CT slice; Slice 57/109; Abdomen

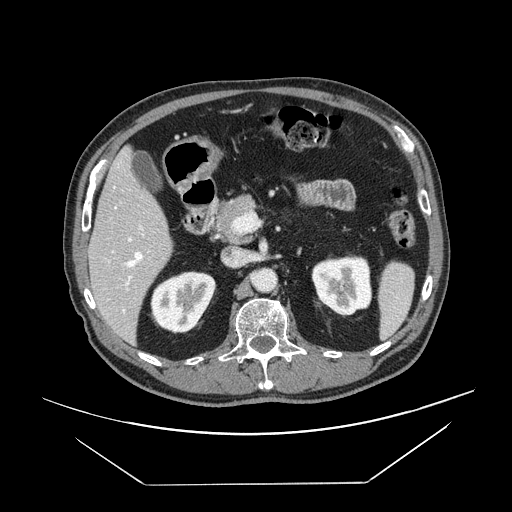
The pancreas is located at [210,194,257,244].